FLAIR MR.
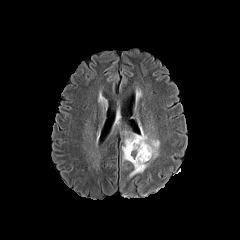
T1-weighted MR image.
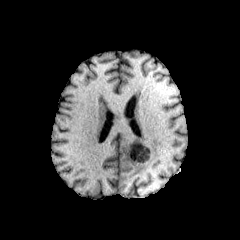
Post-contrast T1-weighted MR image.
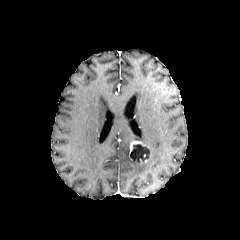
T2-weighted MR image.
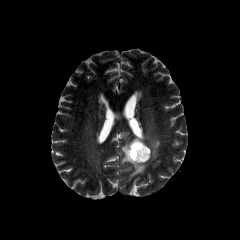
Brain
Edema at region(121, 126, 160, 178).
Enhancing tumor at region(129, 140, 145, 157).
Non-enhancing tumor core at region(128, 137, 142, 145); region(130, 144, 149, 163).